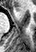

Magnetic resonance.
Anterior hippocampus at (15,6,21,11).